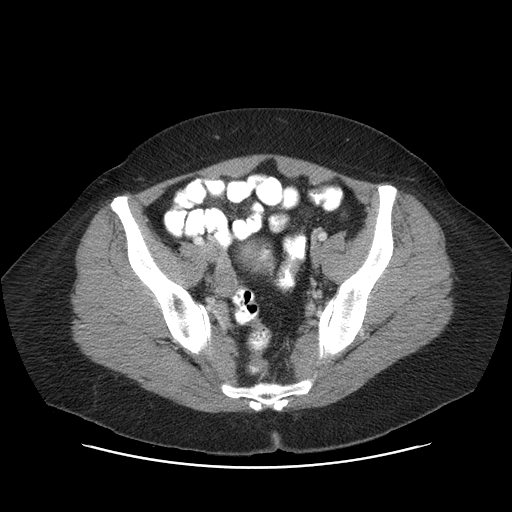

CT.

{
  "colon_tumor": [
    "box=[290, 259, 301, 278]",
    "box=[277, 253, 289, 278]"
  ]
}